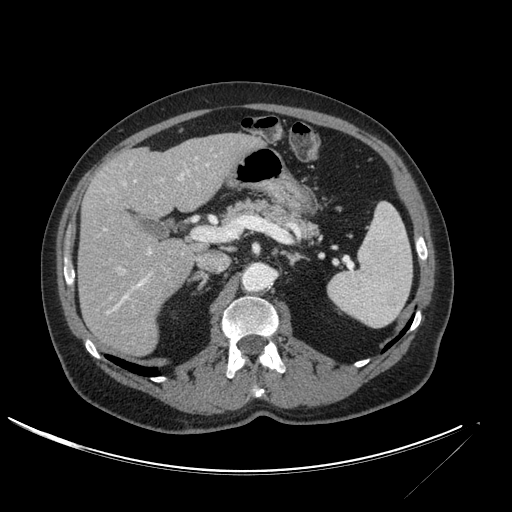 CT
liver:
  - 78 134 265 354